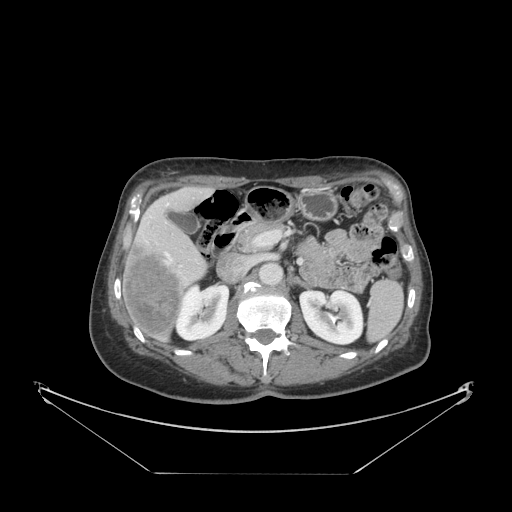

Computed tomography
Spleen at (368,281,402,340).